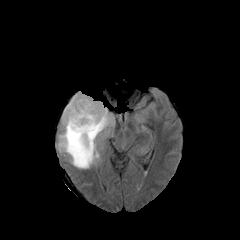
FLAIR MR.
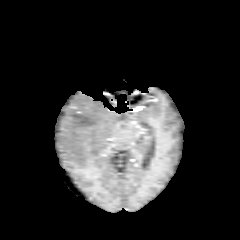
T1-weighted magnetic resonance.
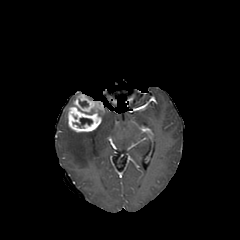
Same slice, post-contrast T1-weighted magnetic resonance.
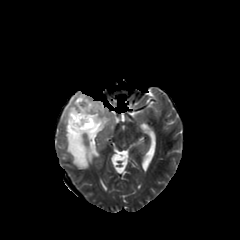
T2-weighted MRI.
Brain | Image size 240x240
<segmentation>
  <non-enhancing_tumor_core>[73,117,92,127]</non-enhancing_tumor_core>
  <edema>[58,108,114,168]</edema>
  <enhancing_tumor>[64,92,105,132]</enhancing_tumor>
</segmentation>